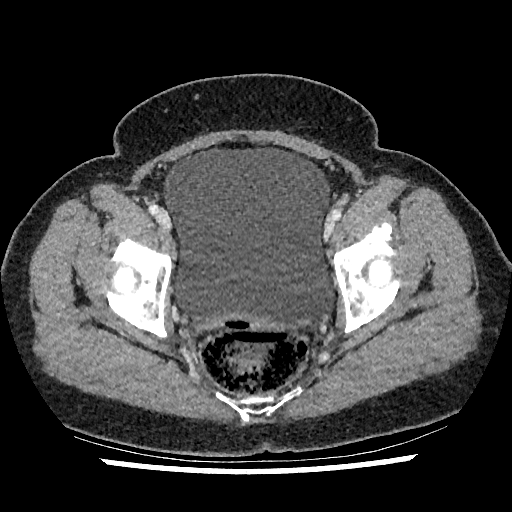
CT slice | Pelvis

The urinary bladder is at 164,147,334,330.